CT scan slice | Slice index 519 | 512x512 px

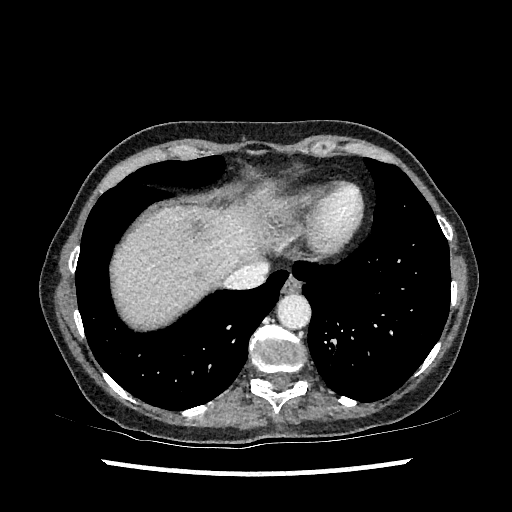
<segmentation>
  <liver_lesion>box=[186, 219, 209, 242]; box=[194, 270, 204, 278]</liver_lesion>
  <liver>box=[112, 183, 271, 326]</liver>
</segmentation>